Computed tomography, Field of view 386x386 mm, 512x512 px 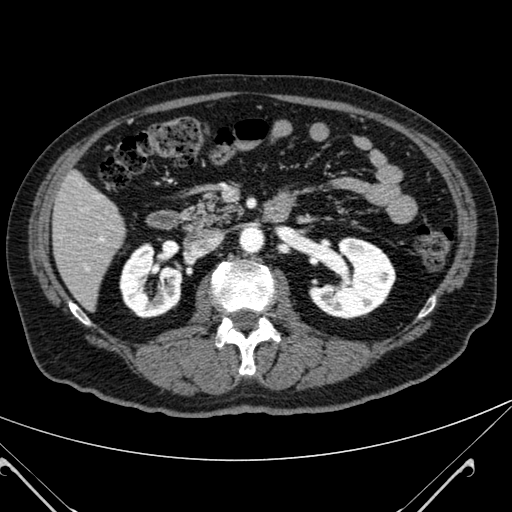

Segmented structures:
• kidney: x1=120, y1=245, x2=180, y2=316; x1=311, y1=239, x2=394, y2=317
• liver: x1=51, y1=173, x2=125, y2=307